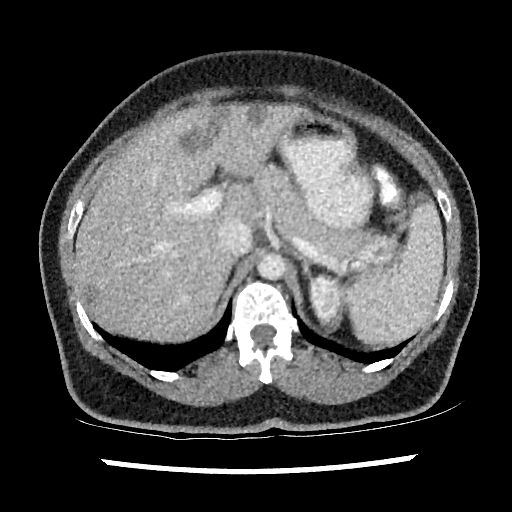
CT image; Abdomen
hepatic lesion: x1=247 y1=105 x2=266 y2=123, x1=81 y1=285 x2=97 y2=308, x1=181 y1=127 x2=203 y2=149, x1=212 y1=107 x2=229 y2=123 | kidney: x1=312 y1=277 x2=338 y2=318 | liver: x1=76 y1=102 x2=300 y2=339